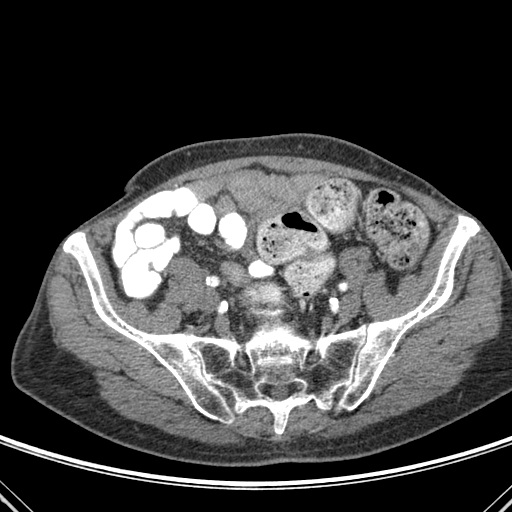

CT slice.
2 bone regions are bounded by [252, 309, 281, 316], [63, 215, 479, 434].